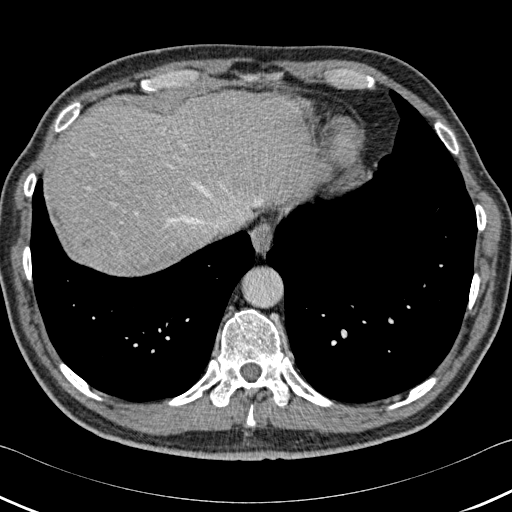
CT slice. 512x512 px. Liver. liver: region(46, 90, 318, 275) | hepatic lesion: region(82, 238, 90, 247) | lung: region(263, 89, 477, 404); region(30, 178, 256, 402) | bone: region(468, 274, 479, 309); region(55, 102, 79, 131); region(475, 205, 486, 230); region(24, 173, 35, 196); region(388, 378, 435, 409); region(435, 122, 458, 154); region(60, 363, 101, 400); region(23, 247, 31, 279); region(168, 309, 332, 406); region(247, 405, 255, 425)